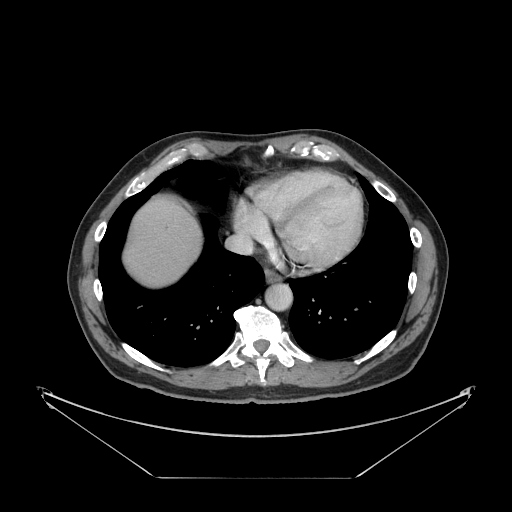 Abdomen | CT scan slice

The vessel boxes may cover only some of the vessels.
hepatic vessel: 232:226:257:253